CT image | Slice 32 of 83 | 512x512 px

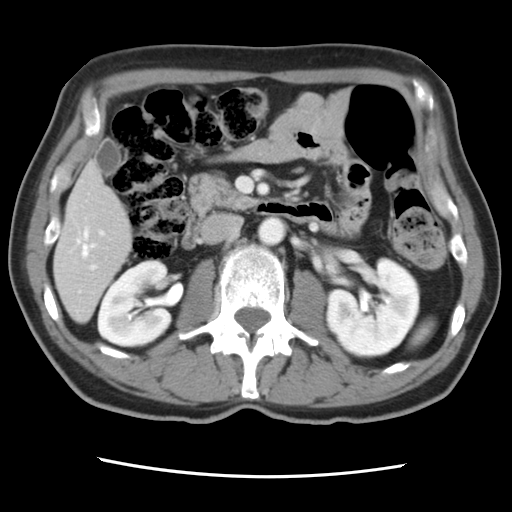 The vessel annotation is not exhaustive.
Segmented structures:
* hepatic vessel: 91 265 95 269, 77 239 80 242, 100 231 103 234, 83 245 94 255, 84 230 87 237